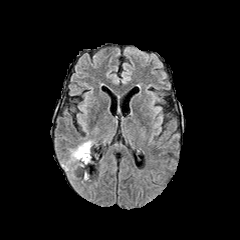
FLAIR MR image.
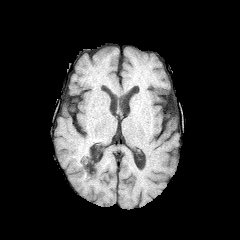
T1-weighted MRI.
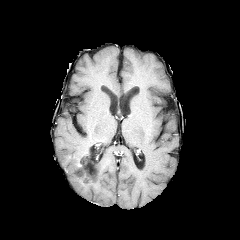
Post-contrast T1-weighted MR image.
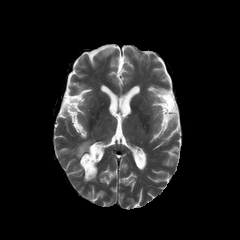
T2-weighted magnetic resonance.
Brain | Image size 240x240
<segmentation>
  <edema>x1=64, y1=140, x2=94, y2=170</edema>
  <non-enhancing_tumor_core>x1=78, y1=144, x2=92, y2=165</non-enhancing_tumor_core>
</segmentation>